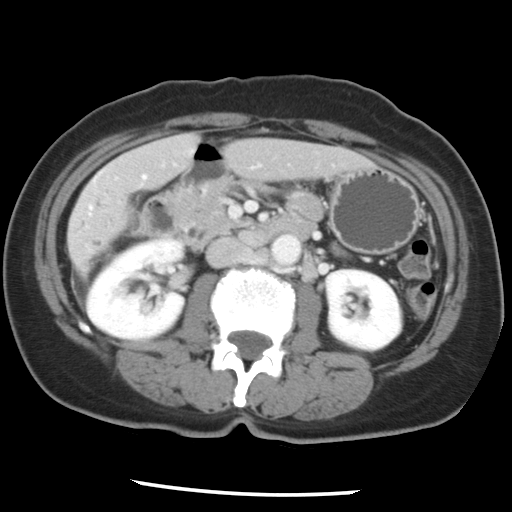

512x512 px, Abdomen, CT
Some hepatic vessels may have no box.
The hepatic vessel is located at bbox=[143, 175, 144, 177].